Liver, CT image, 512x512
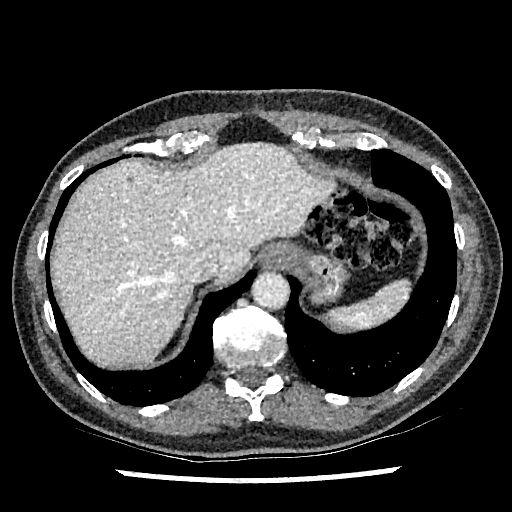 Liver — rect(52, 142, 334, 366).